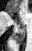 MRI slice; Medial temporal lobe
Anterior hippocampus — region(9, 13, 12, 16); region(17, 17, 23, 23).
Posterior hippocampus — region(14, 24, 25, 43).